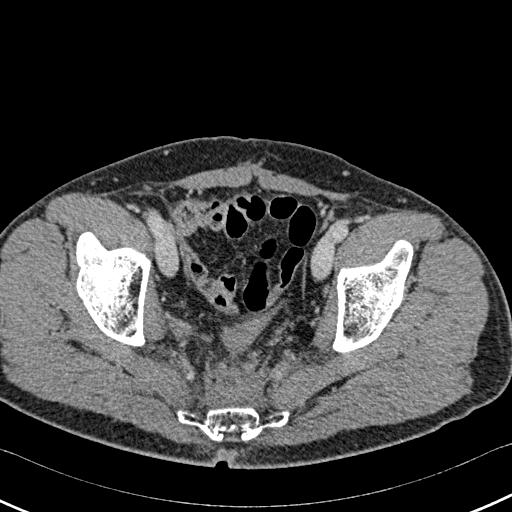

CT scan slice
bone:
  - {"x1": 76, "y1": 232, "x2": 149, "y2": 345}
  - {"x1": 333, "y1": 240, "x2": 412, "y2": 352}
  - {"x1": 177, "y1": 408, "x2": 288, "y2": 441}